Image size 240x240.
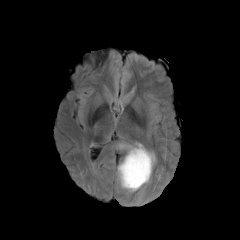
FLAIR MR image.
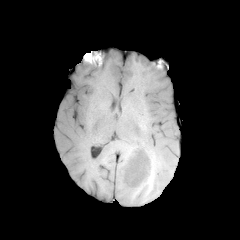
Same slice, T1-weighted MR image.
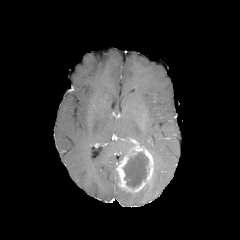
Same slice, post-contrast T1-weighted MRI.
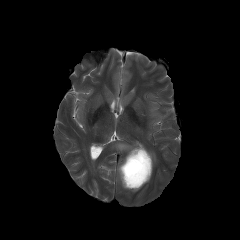
Same slice, T2-weighted MR.
The non-enhancing tumor core is at box(122, 152, 149, 189). The enhancing tumor is bounded by box(116, 145, 153, 192).